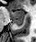 MRI

The posterior hippocampus lies within (13,21,22,26). The anterior hippocampus is located at (9,10,24,20).